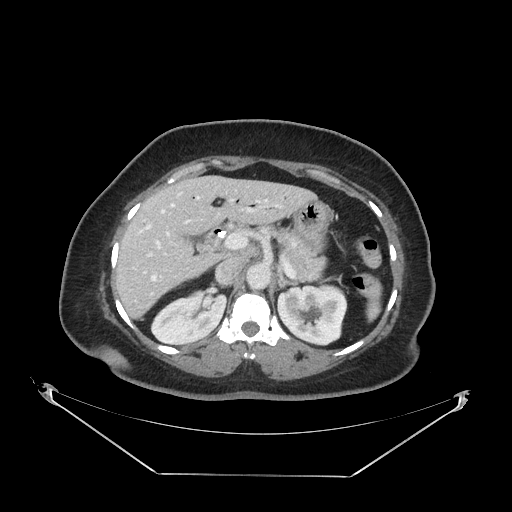 CT scan slice
The pancreas is bounded by bbox=[278, 229, 326, 282].